Image width 240 mm. Slice index 116.
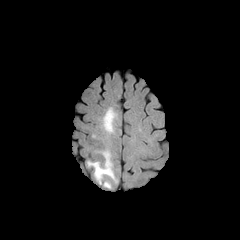
FLAIR MR image.
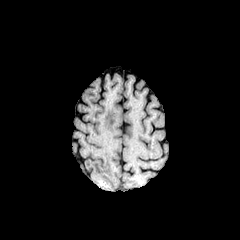
T1-weighted MRI.
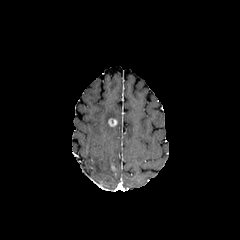
Same slice, post-contrast T1-weighted MR image.
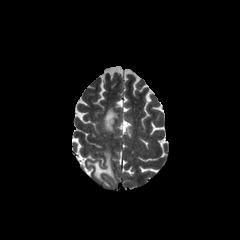
Same slice, T2-weighted magnetic resonance.
Edema: bounding box (x1=87, y1=151, x2=117, y2=184), (x1=100, y1=106, x2=116, y2=133).
Enhancing tumor: bounding box (x1=108, y1=118, x2=117, y2=126).